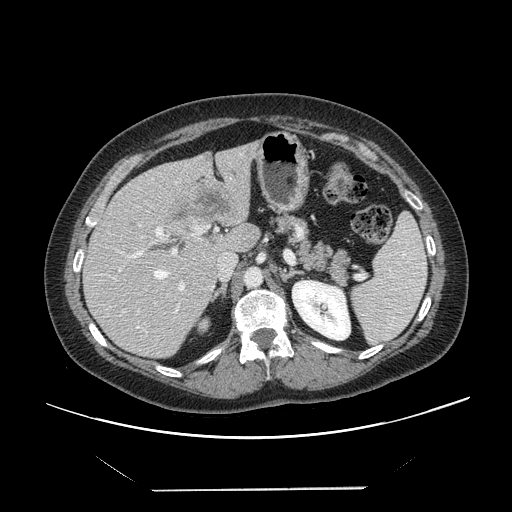
512x512 px; Abdomen; CT
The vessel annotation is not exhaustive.
Findings:
• hepatic vessel: bbox=[149, 226, 167, 244]; bbox=[171, 249, 176, 256]; bbox=[177, 281, 186, 293]; bbox=[119, 250, 143, 260]; bbox=[175, 305, 178, 313]; bbox=[173, 315, 176, 318]; bbox=[218, 253, 235, 279]; bbox=[153, 267, 170, 280]; bbox=[119, 267, 121, 271]
• liver tumor: bbox=[169, 183, 235, 239]